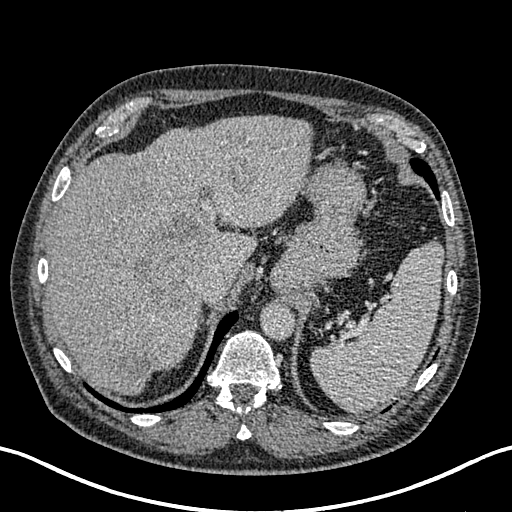 CT scan slice
Liver = (49,115,312,392).
Focal liver lesion = (118,338,163,379), (130,214,210,311), (223,154,260,189), (195,185,213,204).